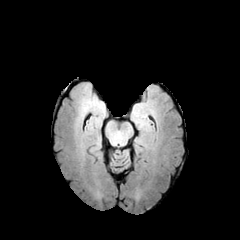
FLAIR MR.
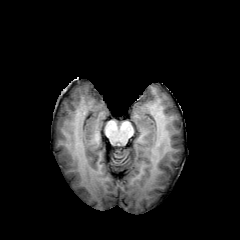
T1-weighted MR image.
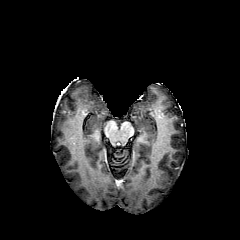
Post-contrast T1-weighted MR image.
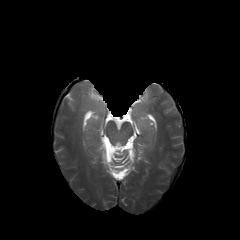
Same slice, T2-weighted MR.
Head
• edema: box(92, 102, 103, 115)